Abdomen. 512x512 px. CT scan slice.
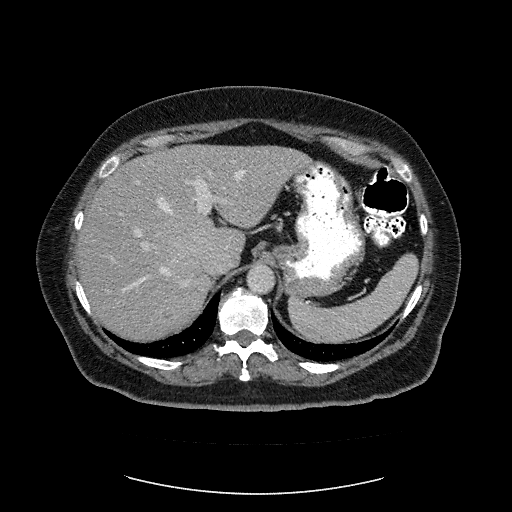

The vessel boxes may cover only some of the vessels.
hepatic_vessel:
  - rect(235, 170, 244, 178)
  - rect(158, 198, 170, 211)
  - rect(142, 242, 149, 249)
  - rect(121, 276, 146, 292)
  - rect(136, 181, 140, 183)
  - rect(111, 258, 114, 260)
  - rect(181, 281, 187, 285)
  - rect(159, 268, 169, 274)
  - rect(135, 228, 141, 236)
  - rect(186, 175, 227, 213)